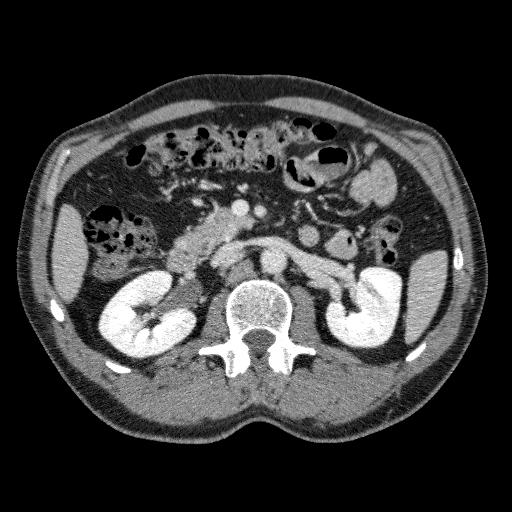
Computed tomography. Abdomen. 512x512 px.
Annotated regions:
* kidney: 99, 271, 195, 356; 326, 268, 400, 346
* liver: 53, 206, 88, 300